FLAIR MRI.
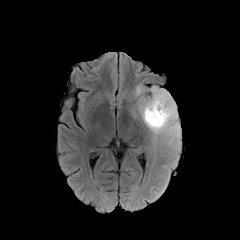
T1-weighted MRI.
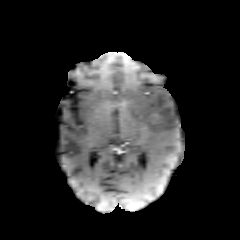
Post-contrast T1-weighted magnetic resonance.
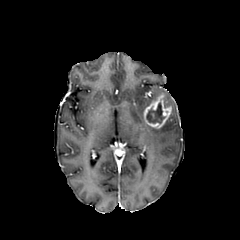
T2-weighted MR.
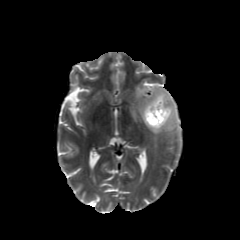
240x240; Head
Segmented structures:
* enhancing tumor: region(143, 93, 172, 128)
* non-enhancing tumor core: region(147, 103, 164, 123)
* edema: region(134, 83, 181, 157)